Image width 240 mm; Image size 240x240; Slice index 100; Brain
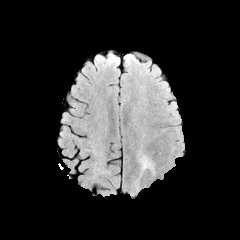
FLAIR magnetic resonance.
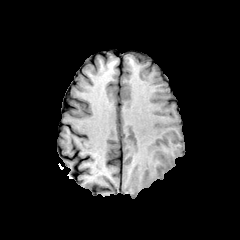
Same slice, T1-weighted MR image.
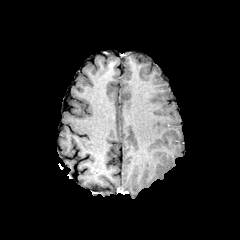
Post-contrast T1-weighted MR of the same slice.
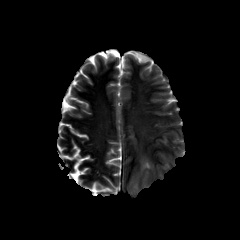
T2-weighted MRI.
<segmentation>
  <edema>142 158 151 170</edema>
</segmentation>